CT image | Abdomen 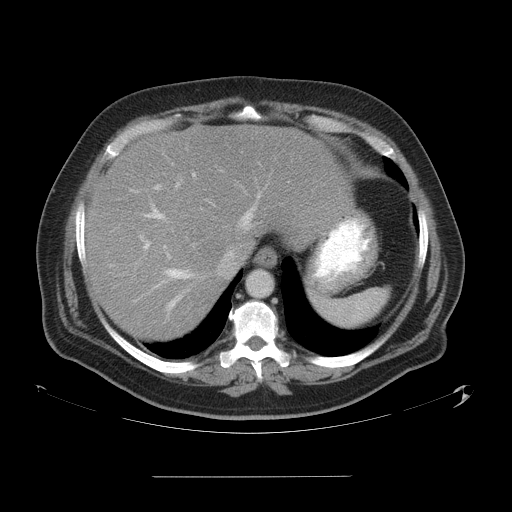

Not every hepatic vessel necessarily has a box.
Hepatic vessel = <box>193,173,195,176</box>, <box>167,254,170,257</box>, <box>164,246,165,248</box>, <box>166,269,192,279</box>, <box>192,243,195,246</box>, <box>239,207,255,229</box>, <box>176,183,178,187</box>, <box>206,199,208,201</box>, <box>140,235,149,248</box>, <box>167,295,181,315</box>, <box>109,265,111,266</box>, <box>154,184,159,189</box>, <box>146,206,164,218</box>, <box>151,280,166,290</box>.